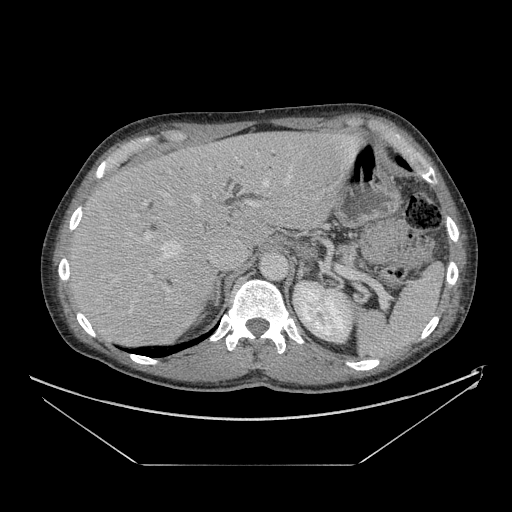
CT slice
Pancreas at [337, 242, 359, 266].